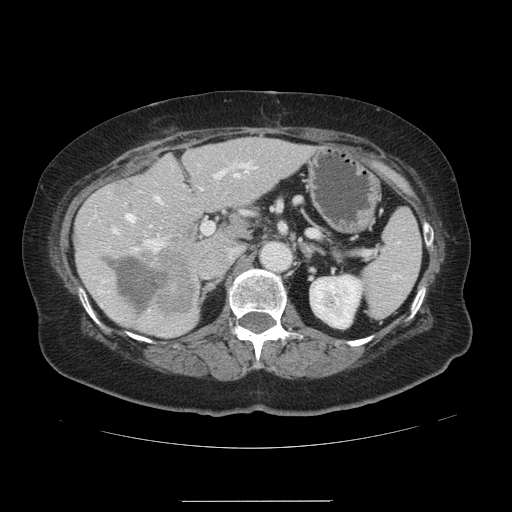 CT. Liver.
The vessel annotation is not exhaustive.
Liver tumor at {"x1": 110, "y1": 248, "x2": 193, "y2": 313}.
Hepatic vessel at {"x1": 155, "y1": 196, "x2": 161, "y2": 202}, {"x1": 242, "y1": 211, "x2": 246, "y2": 212}, {"x1": 238, "y1": 160, "x2": 255, "y2": 172}, {"x1": 234, "y1": 174, "x2": 238, "y2": 176}, {"x1": 199, "y1": 187, "x2": 202, "y2": 188}, {"x1": 131, "y1": 248, "x2": 138, "y2": 252}, {"x1": 112, "y1": 228, "x2": 117, "y2": 232}, {"x1": 145, "y1": 235, "x2": 163, "y2": 249}, {"x1": 213, "y1": 170, "x2": 224, "y2": 177}, {"x1": 126, "y1": 214, "x2": 134, "y2": 222}, {"x1": 200, "y1": 218, "x2": 214, "y2": 234}.